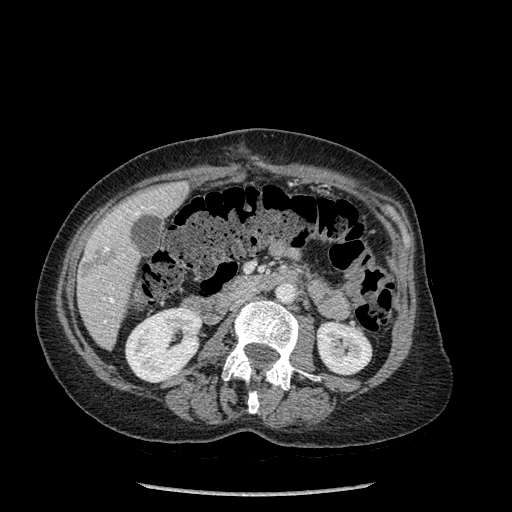 CT | 512x512 px | Liver
{"focal_liver_lesion": ["<bbox>82, 251, 114, 275</bbox>"], "kidney": ["<bbox>317, 322, 371, 374</bbox>", "<bbox>126, 308, 201, 381</bbox>"], "liver": ["<bbox>77, 181, 188, 348</bbox>"], "bone": ["<bbox>248, 391, 259, 413</bbox>", "<bbox>222, 300, 312, 389</bbox>"]}